Slice 60 of 98; Field of view 386x386 mm; CT image
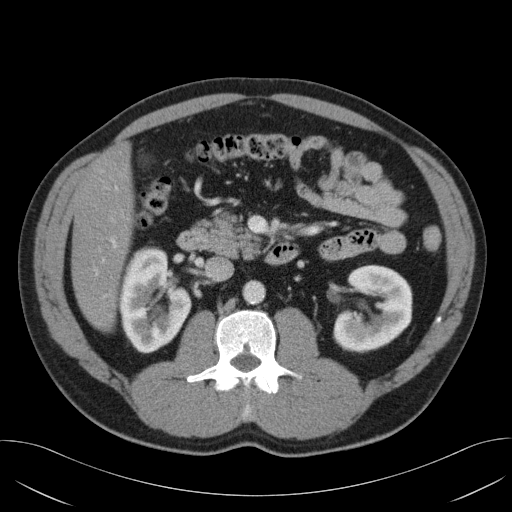
The pancreas is at 195:210:266:261.